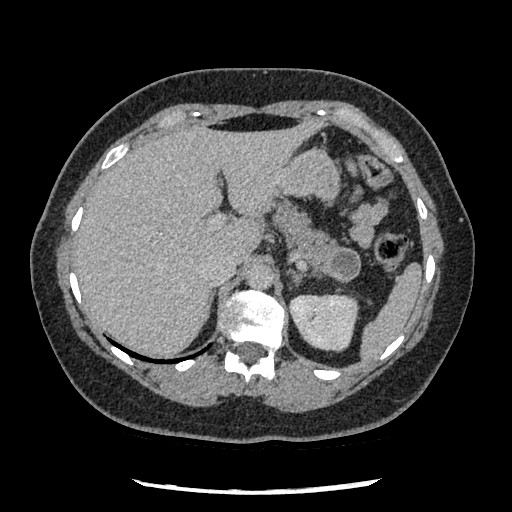

CT scan slice
pancreatic_tumor:
  - [325,248,361,281]
pancreas:
  - [272,202,344,275]